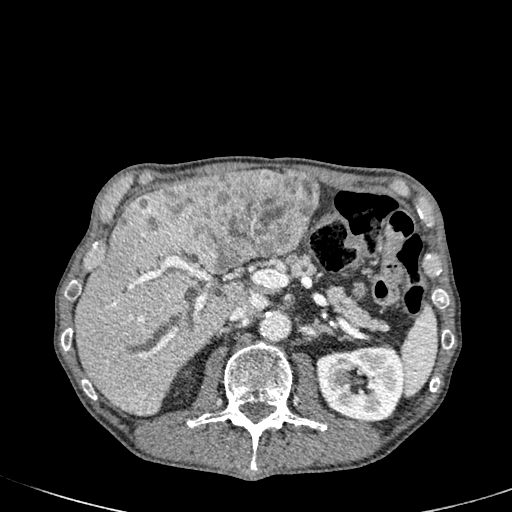

512x512; Computed tomography; Liver
Kidney: bounding box 318, 348, 406, 420.
Focal liver lesion: bounding box 164, 170, 318, 271; 149, 219, 155, 230.
Liver: bounding box 75, 190, 244, 415.